Field of view 351x351 mm, CT image

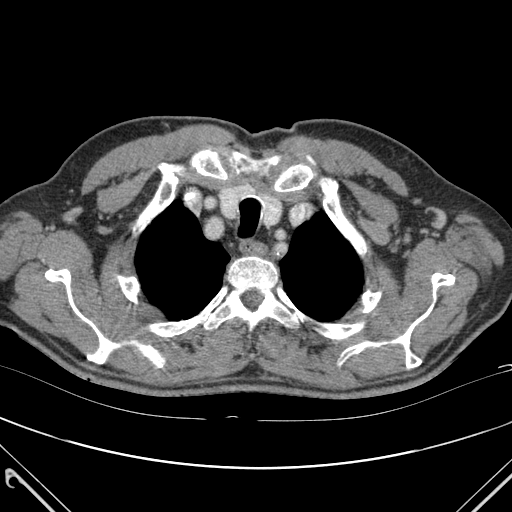

{"bone": ["region(150, 257, 304, 336)", "region(275, 165, 312, 191)", "region(431, 273, 454, 298)", "region(362, 291, 380, 312)", "region(118, 276, 138, 302)", "region(321, 179, 365, 253)", "region(137, 163, 181, 229)", "region(322, 324, 363, 338)", "region(269, 156, 278, 164)", "region(45, 269, 118, 363)", "region(232, 152, 246, 169)", "region(343, 341, 385, 357)", "region(139, 345, 164, 367)", "region(393, 304, 433, 368)", "region(192, 146, 232, 179)"], "lung": ["region(135, 200, 229, 320)", "region(280, 212, 363, 321)"]}